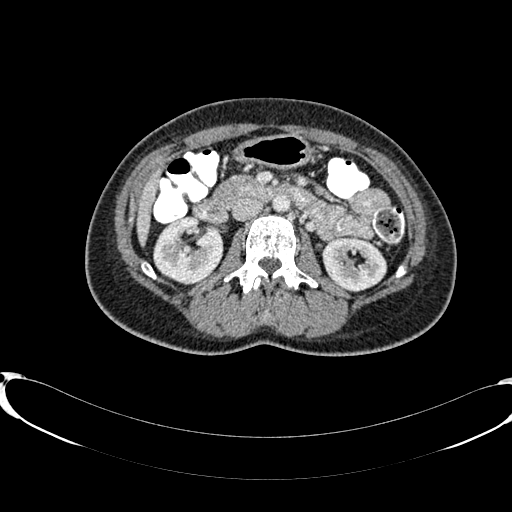
Computed tomography, 512x512
kidney: [324,239,385,289], [154,218,221,281] | liver: [136,169,160,245]